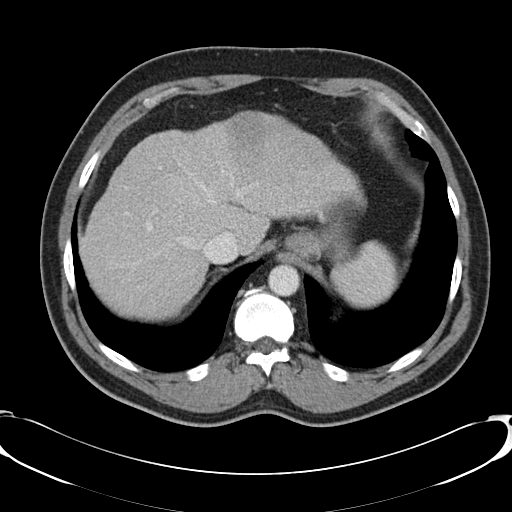 Computed tomography. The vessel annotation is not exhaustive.
Hepatic vessel: bounding box bbox(151, 209, 157, 213); bbox(243, 187, 246, 189); bbox(208, 190, 215, 202); bbox(221, 167, 223, 172); bbox(176, 238, 180, 240); bbox(222, 205, 224, 207); bbox(218, 161, 220, 163); bbox(182, 237, 191, 245); bbox(197, 235, 198, 236); bbox(191, 233, 234, 262); bbox(194, 180, 205, 190); bbox(146, 221, 151, 230); bbox(235, 189, 241, 196); bbox(158, 166, 160, 168).